512x512 px, Field of view 362x362 mm, CT slice, Abdomen 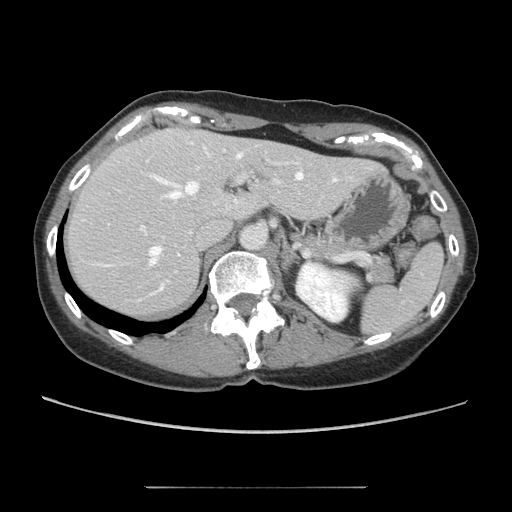
The pancreas appears at l=305, t=234, r=342, b=256.